Slice index 67.
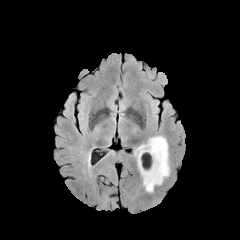
FLAIR MRI.
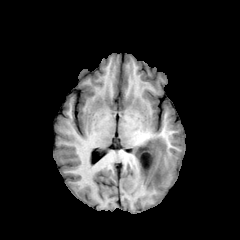
Same slice, T1-weighted MRI.
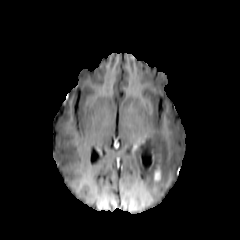
Post-contrast T1-weighted magnetic resonance of the same slice.
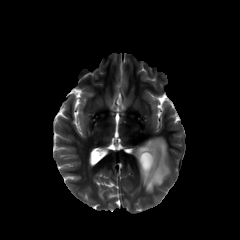
T2-weighted MR of the same slice.
The edema is at box=[134, 136, 170, 192]. The enhancing tumor is at box=[154, 170, 160, 180].